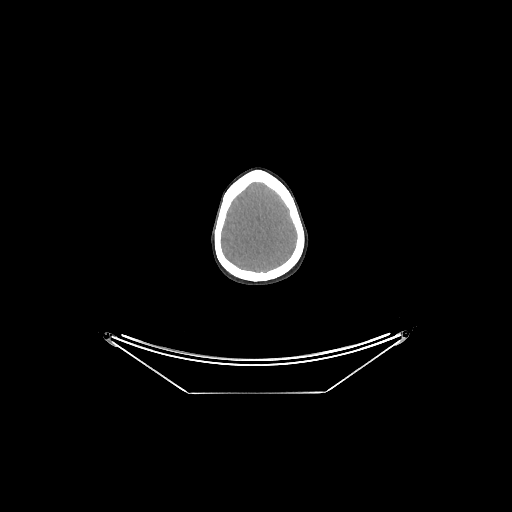

Computed tomography | Head
The brain lies within 220 182 297 272.